CT slice, Slice 39 of 87, Field of view 500 mm wide, 2.50 mm slice spacing

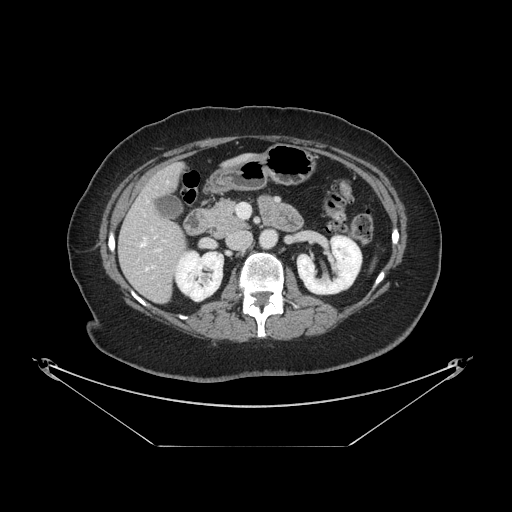

pancreas:
  - l=203, t=199, r=248, b=238